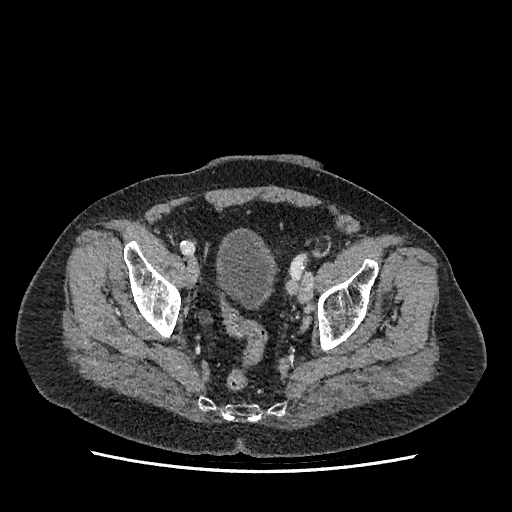
Pelvis. CT image. Urinary bladder: bounding box 217,233,271,308.